Computed tomography, Field of view 440x440 mm, Image size 512x512

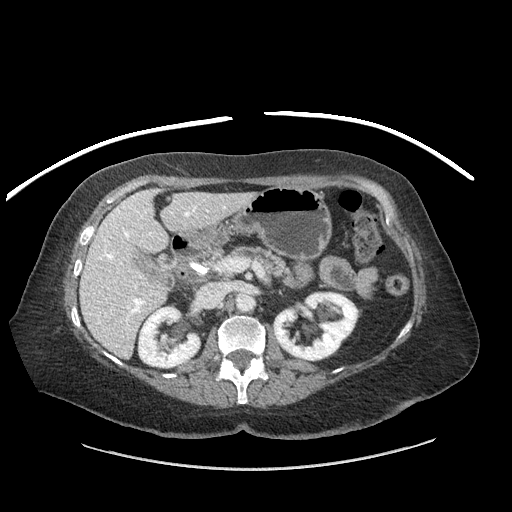

Pancreas = [x1=230, y1=248, x2=291, y2=283].